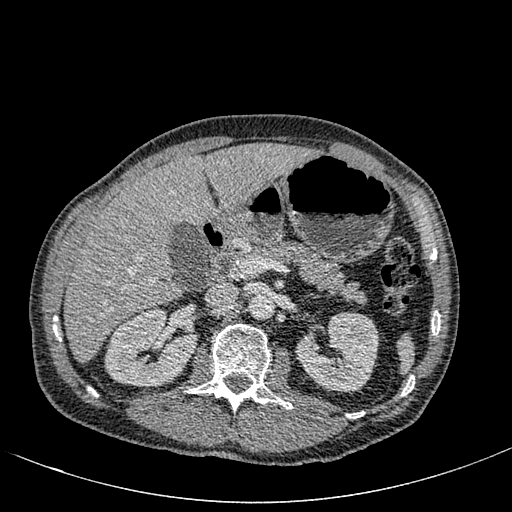

512x512 px | Computed tomography
Kidney — box(105, 309, 197, 386); box(296, 312, 378, 391).
Liver — box(64, 144, 321, 363).